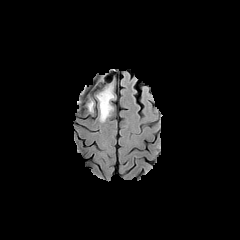
FLAIR MRI.
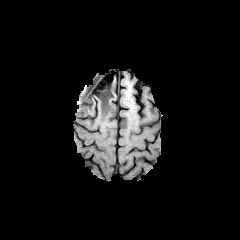
T1-weighted MR image of the same slice.
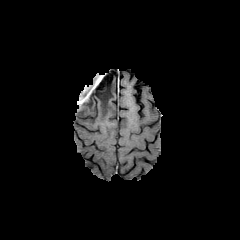
Post-contrast T1-weighted magnetic resonance of the same slice.
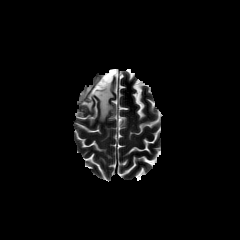
T2-weighted magnetic resonance of the same slice.
240x240 px.
Edema at x1=78, y1=96, x2=85, y2=108; x1=86, y1=82, x2=115, y2=122.
Non-enhancing tumor core at x1=94, y1=81, x2=111, y2=103.